FLAIR magnetic resonance.
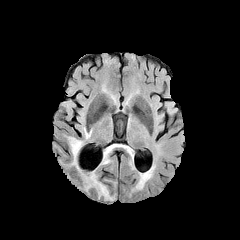
T1-weighted MR image.
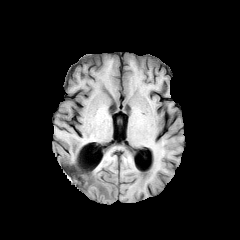
Post-contrast T1-weighted MR image.
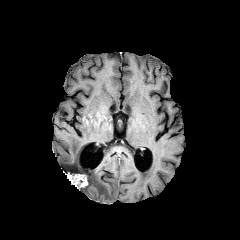
T2-weighted MR image.
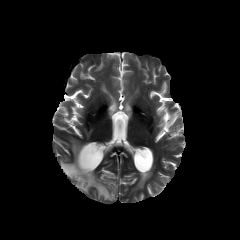
Brain
non-enhancing_tumor_core:
  - bbox(64, 164, 91, 185)
enhancing_tumor:
  - bbox(74, 174, 87, 187)
edema:
  - bbox(84, 170, 114, 200)
  - bbox(136, 168, 151, 187)
  - bbox(102, 145, 111, 162)
  - bbox(70, 137, 83, 164)